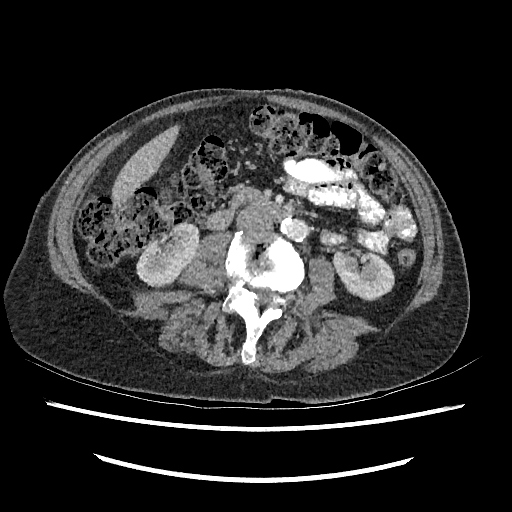 Image size 512x512 | Liver | Computed tomography
kidney: box(333, 253, 393, 299); box(137, 225, 198, 285) | liver: box(113, 127, 176, 202)